FLAIR MRI.
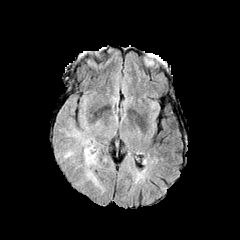
T1-weighted MRI.
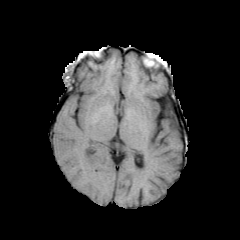
Post-contrast T1-weighted MRI.
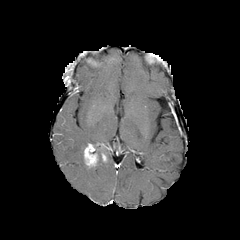
T2-weighted magnetic resonance.
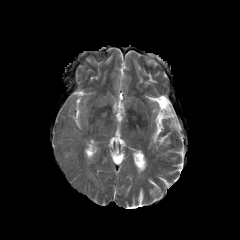
edema: [73,121,105,191] | enhancing tumor: [84,144,96,166]